CT image | Abdomen | Slice 102 of 135

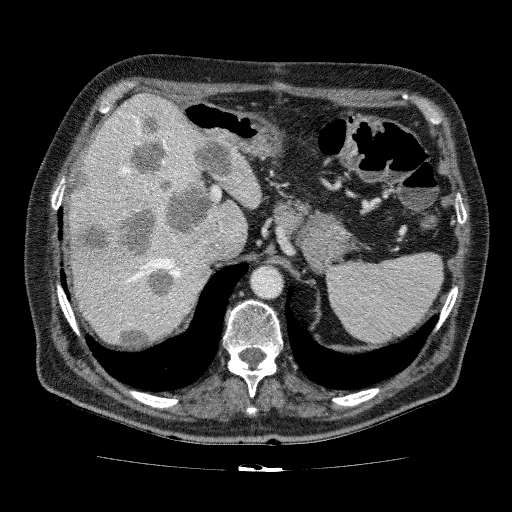
Liver: bounding box bbox(69, 92, 247, 345); bbox(208, 145, 261, 208).
Focal liver lesion: bounding box bbox(144, 270, 177, 298); bbox(69, 205, 158, 269); bbox(73, 153, 91, 193); bbox(156, 136, 237, 237); bbox(125, 112, 169, 177); bbox(115, 317, 154, 347).